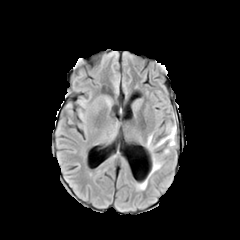
FLAIR MR.
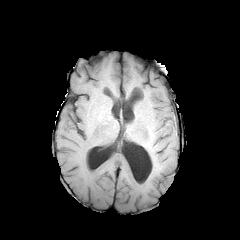
T1-weighted magnetic resonance.
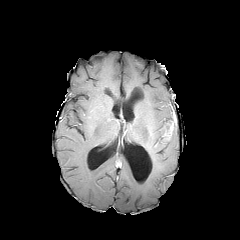
Same slice, post-contrast T1-weighted MR image.
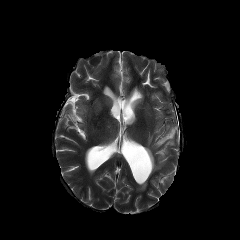
T2-weighted MRI of the same slice.
<segmentation>
  <edema>rect(146, 122, 176, 179); rect(137, 180, 147, 190)</edema>
</segmentation>